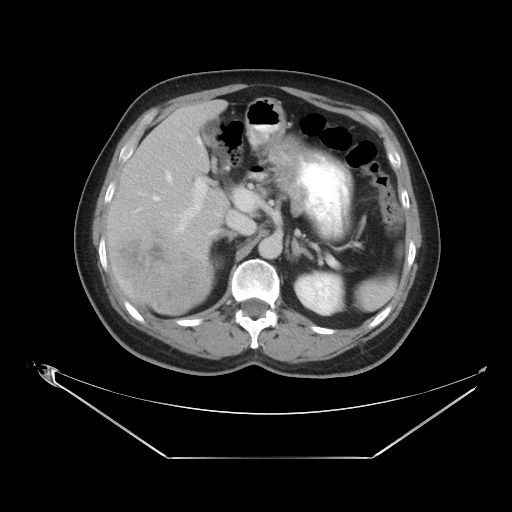 Liver, CT

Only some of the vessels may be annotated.
The liver tumor is at [110,223,210,313]. 3 hepatic vessel regions are located at [180,178,207,219], [168,175,169,179], [154,196,159,200].